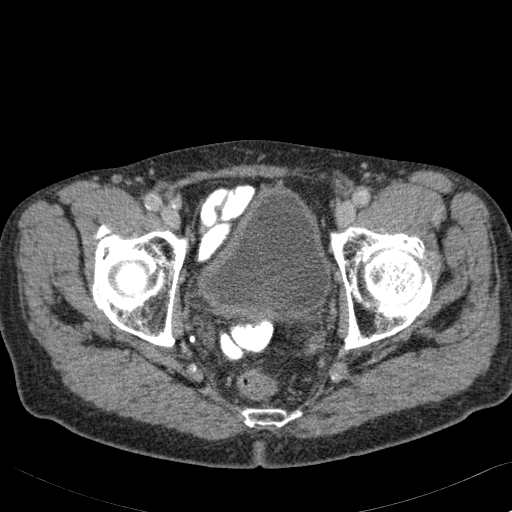
Computed tomography
<segmentation>
  <urinary_bladder>bbox(202, 194, 330, 315)</urinary_bladder>
</segmentation>